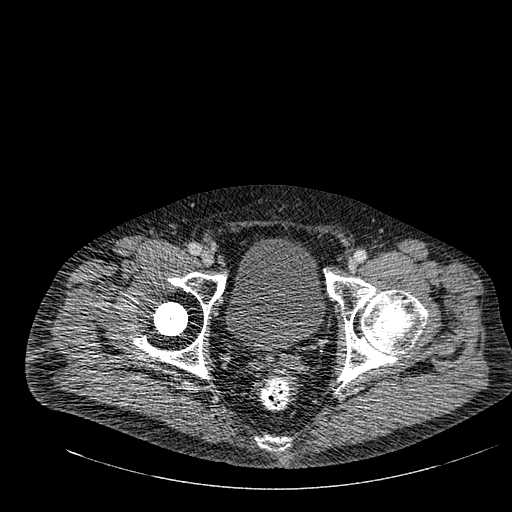

Lower abdomen; CT
The urinary bladder appears at <bbox>225, 239, 325, 351</bbox>.